FLAIR MRI.
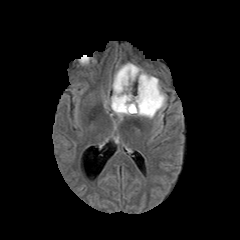
T1-weighted MR image.
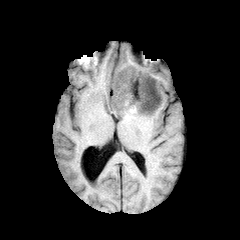
Post-contrast T1-weighted MR image.
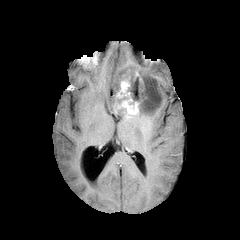
T2-weighted magnetic resonance.
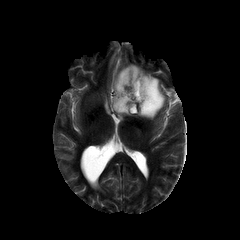
Brain
The enhancing tumor appears at x1=114 y1=76 x2=138 y2=113. The non-enhancing tumor core is at x1=130 y1=74 x2=157 y2=100. 2 edema regions are bounded by x1=110 y1=112 x2=129 y2=129, x1=104 y1=62 x2=167 y2=119.